Slice 28 of 77. Computed tomography. 512x512. Abdomen. 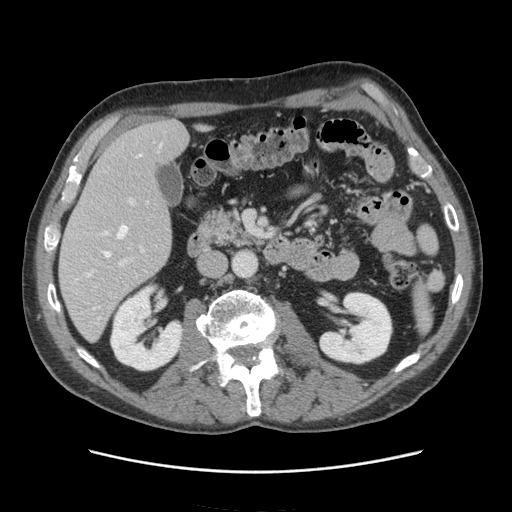
spleen:
  - <box>417,225,438,255</box>
  - <box>411,276,432,334</box>